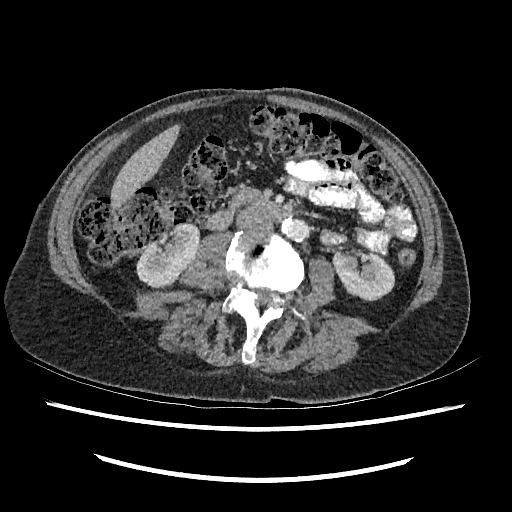

CT

liver:
  - (x1=112, y1=126, x2=177, y2=204)
kidney:
  - (x1=333, y1=253, x2=394, y2=299)
  - (x1=137, y1=225, x2=198, y2=286)